240x240 px, Slice 111/155
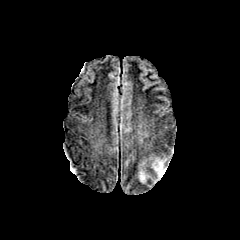
FLAIR MR image.
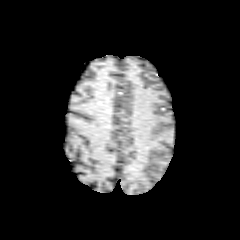
T1-weighted MR image of the same slice.
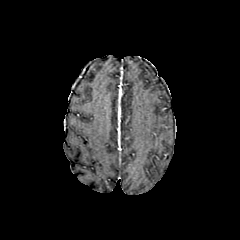
Post-contrast T1-weighted magnetic resonance.
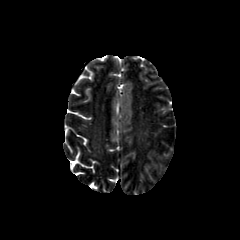
T2-weighted MR image.
Edema — 140 164 146 182, 152 160 164 175.